Abdomen; Slice index 129; CT image

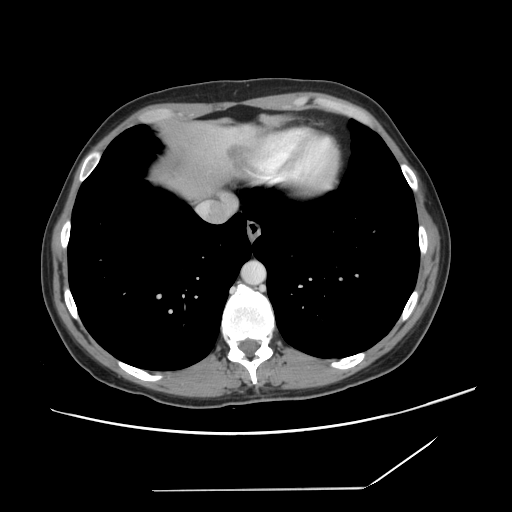
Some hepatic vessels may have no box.
• liver tumor: region(229, 146, 250, 168)